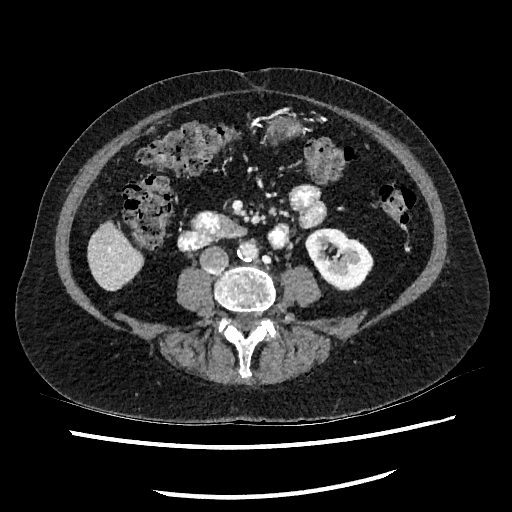
Computed tomography, 512x512
Liver at left=87, top=224, right=142, bottom=290.
Kidney at left=306, top=224, right=371, bottom=288.